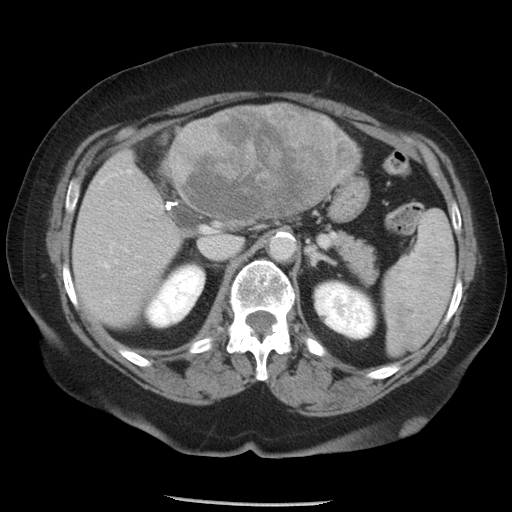 Computed tomography. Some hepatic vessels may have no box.
Findings:
* hepatic vessel: 101, 262, 108, 268; 126, 169, 131, 173; 105, 299, 111, 302; 112, 296, 114, 298; 135, 255, 136, 256; 108, 241, 114, 252; 122, 246, 127, 251; 114, 259, 116, 262
* liver tumor: 181, 105, 354, 219